Liver, CT 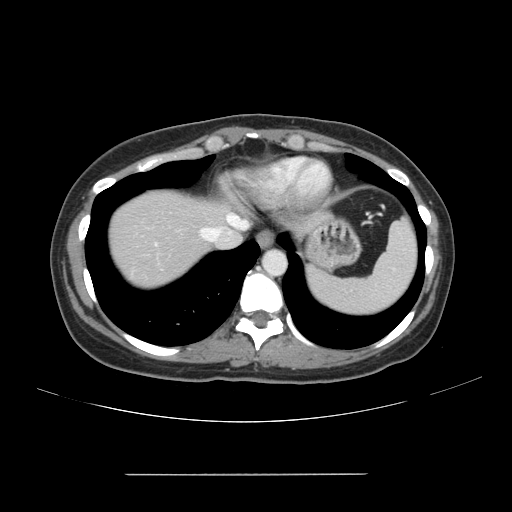 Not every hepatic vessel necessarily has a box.
• hepatic vessel: (x1=201, y1=228, x2=219, y2=240)